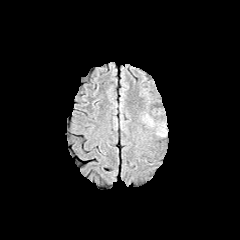
FLAIR magnetic resonance.
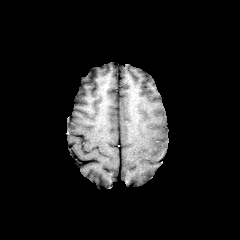
T1-weighted MR image.
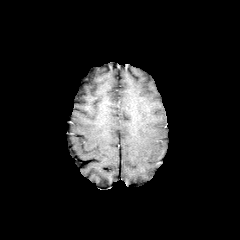
Post-contrast T1-weighted MR image.
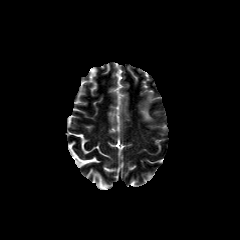
T2-weighted MRI.
Brain
2 edema regions appear at (143, 112, 155, 126), (158, 123, 165, 136).